Head. Slice 70 of 155.
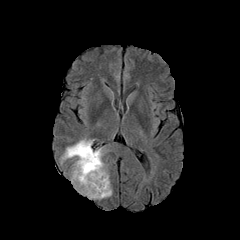
FLAIR MR.
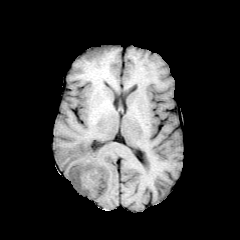
T1-weighted MR image.
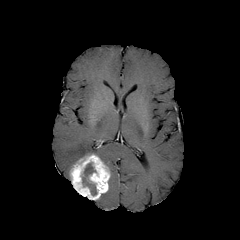
Post-contrast T1-weighted magnetic resonance of the same slice.
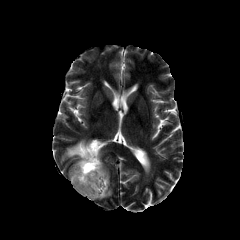
T2-weighted MR image.
<segmentation>
  <enhancing_tumor>region(69, 153, 109, 199)</enhancing_tumor>
  <edema>region(100, 187, 111, 199); region(62, 139, 105, 162)</edema>
  <non-enhancing_tumor_core>region(84, 163, 94, 176)</non-enhancing_tumor_core>
</segmentation>